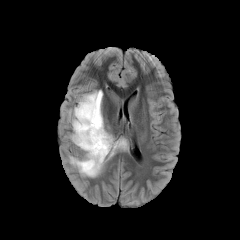
FLAIR magnetic resonance.
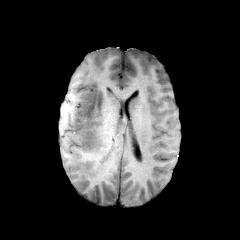
T1-weighted magnetic resonance.
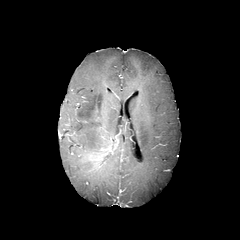
Same slice, post-contrast T1-weighted MR image.
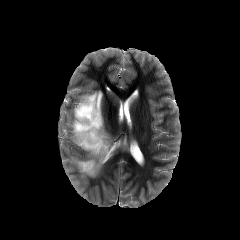
T2-weighted magnetic resonance.
Brain
2 non-enhancing tumor core regions appear at (left=84, top=103, right=94, bottom=117), (left=100, top=145, right=115, bottom=159). The edema lies within (left=70, top=90, right=126, bottom=177).